Slice 59/155
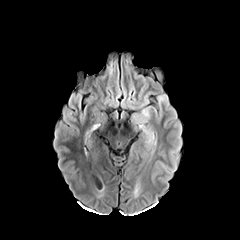
FLAIR MR image.
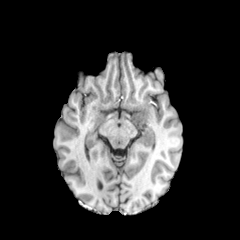
T1-weighted MRI.
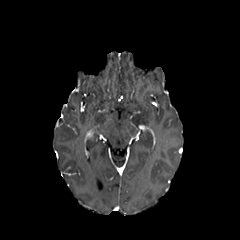
Same slice, post-contrast T1-weighted MRI.
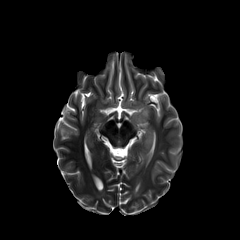
T2-weighted MR image.
Edema at <box>139,130,152,155</box>, <box>121,77,158,133</box>.